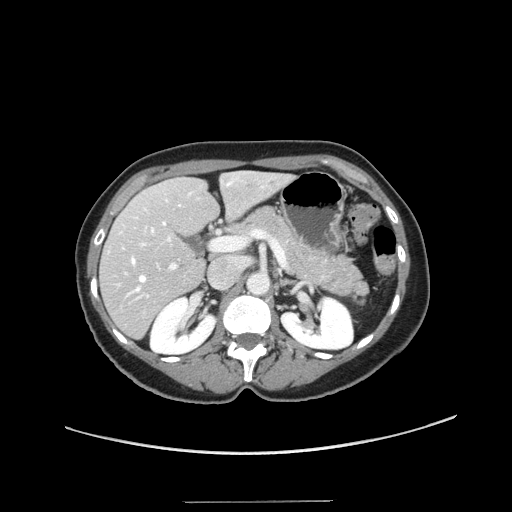 Liver, CT scan slice
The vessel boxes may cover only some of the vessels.
Annotated regions:
- hepatic vessel: (190, 190, 192, 193), (166, 199, 167, 200), (140, 276, 145, 281), (168, 236, 170, 240), (128, 287, 139, 294), (213, 238, 241, 249), (170, 263, 176, 268), (141, 243, 145, 244), (163, 222, 165, 224), (145, 294, 148, 296), (131, 256, 135, 263), (151, 227, 153, 231)